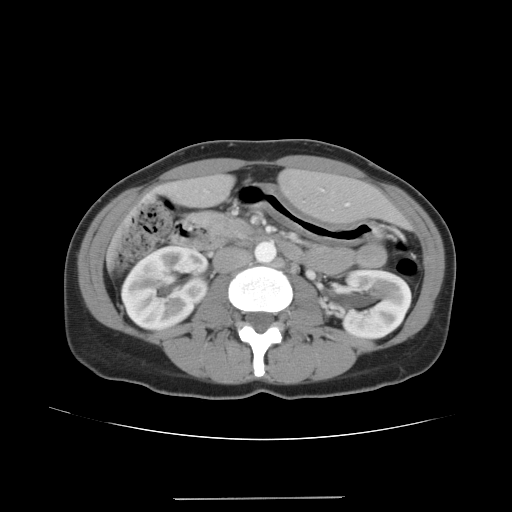 Computed tomography. Abdomen. Pancreas: (217,216,239,236), (211,215,215,235), (202,216,209,230).